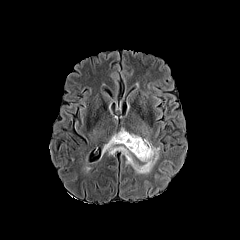
FLAIR MR.
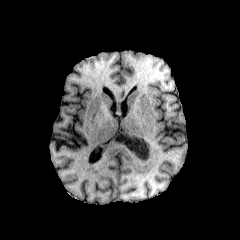
T1-weighted MRI.
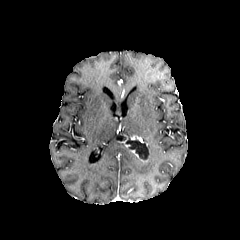
Post-contrast T1-weighted magnetic resonance.
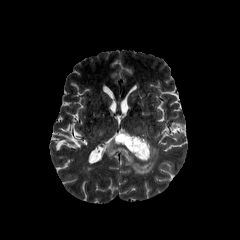
Same slice, T2-weighted MR image.
Head
The edema appears at l=104, t=138, r=160, b=174. 2 enhancing tumor regions are bounded by l=129, t=150, r=149, b=162; l=131, t=134, r=143, b=142. 2 non-enhancing tumor core regions appear at l=115, t=131, r=126, b=141; l=125, t=136, r=149, b=160.